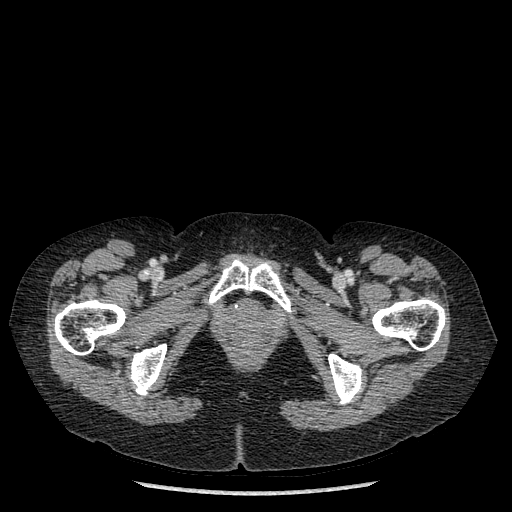
CT image
Bone — left=129, top=344, right=166, bottom=395; left=208, top=255, right=291, bottom=312; left=328, top=353, right=363, bottom=404; left=53, top=299, right=125, bottom=355; left=372, top=298, right=446, bottom=350.